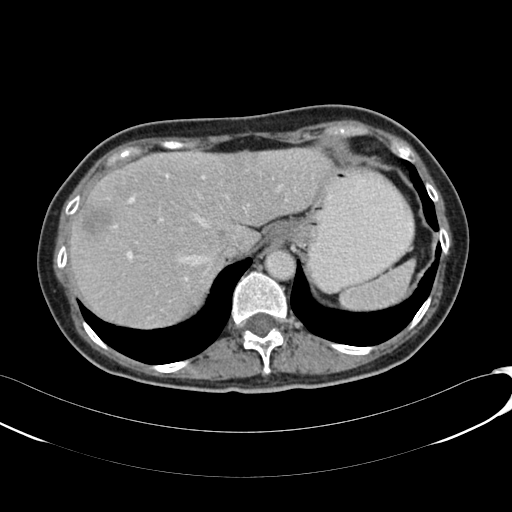 CT image. Liver. 512x512.

hepatic lesion: <bbox>236, 152, 246, 161</bbox>, <bbox>80, 204, 112, 235</bbox> | liver: <bbox>70, 149, 330, 326</bbox>